Slice 106 of 141. Abdomen. CT image.

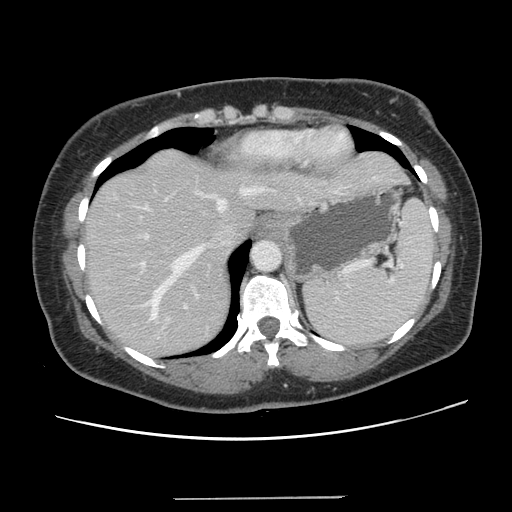

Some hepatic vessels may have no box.
9 hepatic vessel regions are located at (left=165, top=198, right=167, bottom=200), (left=184, top=305, right=186, bottom=307), (left=144, top=246, right=202, bottom=319), (left=240, top=187, right=264, bottom=194), (left=166, top=318, right=168, bottom=319), (left=144, top=234, right=148, bottom=238), (left=334, top=191, right=338, bottom=192), (left=217, top=199, right=225, bottom=210), (left=141, top=262, right=144, bottom=268).